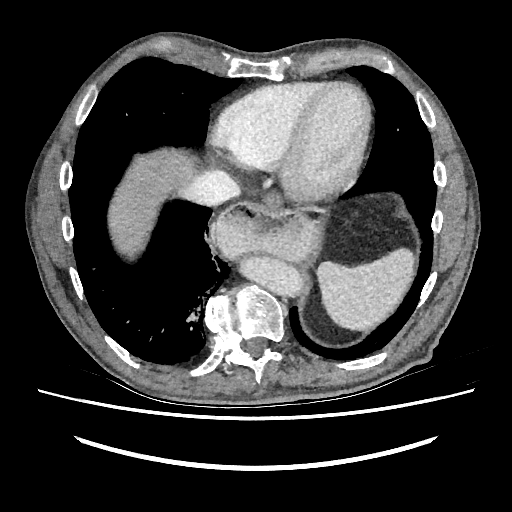

Abdomen, Computed tomography

The focal liver lesion lies within bbox(123, 247, 138, 256). The liver is bounded by bbox(108, 150, 198, 253).